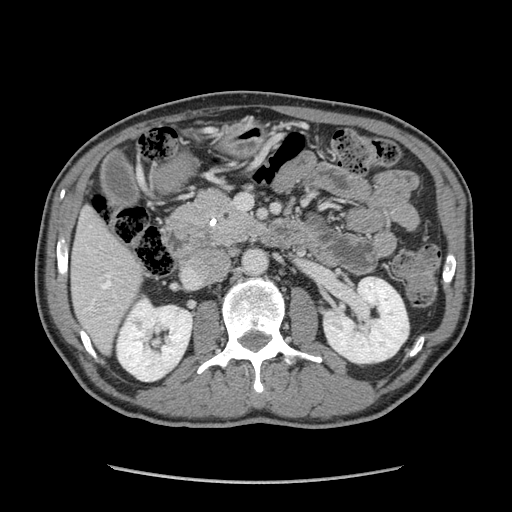 Image size 512x512; CT

Pancreas: region(174, 186, 262, 248).